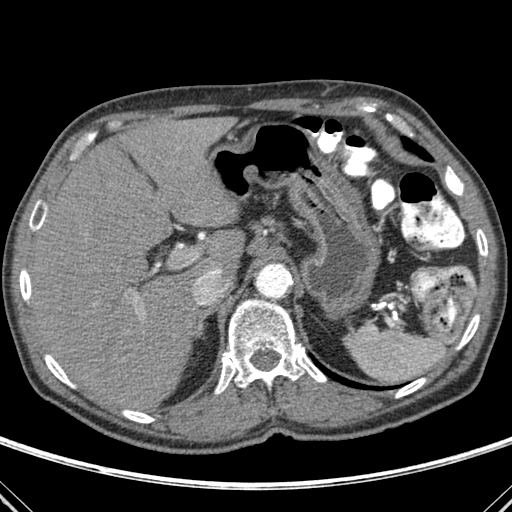 CT image; 512x512
Annotated regions:
• lung: 401:136:432:161, 311:355:394:389
• liver: 28:116:238:411, 210:230:244:269
• bone: 476:229:487:256, 395:378:425:397, 457:314:479:349, 29:201:45:230, 215:300:326:393, 45:355:74:387, 19:270:31:300, 122:411:154:423, 445:167:463:195